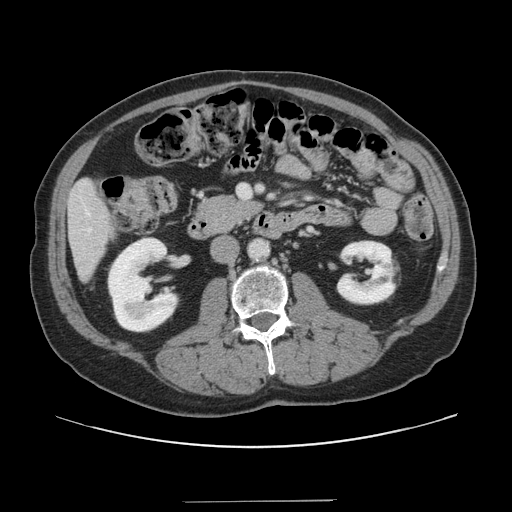
Liver. Computed tomography.

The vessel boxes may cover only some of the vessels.
The hepatic vessel appears at rect(239, 185, 249, 197).